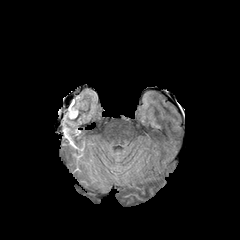
FLAIR MR.
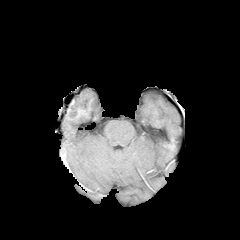
T1-weighted MR image.
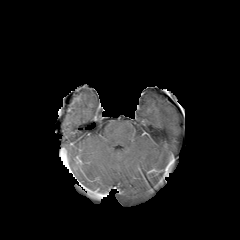
Same slice, post-contrast T1-weighted MR.
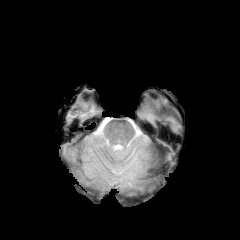
T2-weighted MR image of the same slice.
4 edema regions are located at x1=113 y1=149 x2=130 y2=160, x1=105 y1=148 x2=143 y2=177, x1=88 y1=162 x2=99 y2=171, x1=66 y1=102 x2=77 y2=123.